FLAIR magnetic resonance.
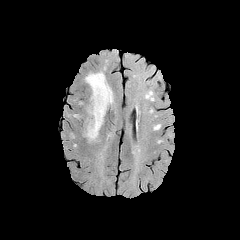
T1-weighted magnetic resonance.
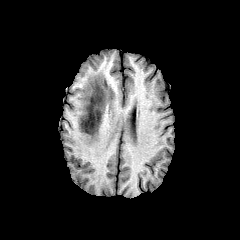
Post-contrast T1-weighted magnetic resonance.
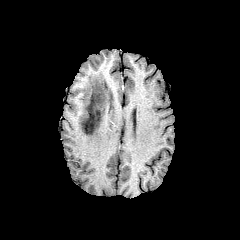
T2-weighted MR.
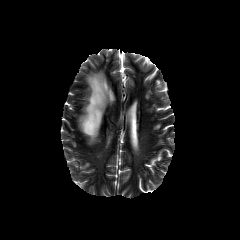
Non-enhancing tumor core — x1=85 y1=70 x2=103 y2=82, x1=82 y1=84 x2=103 y2=134.
Edema — x1=86 y1=73 x2=113 y2=143.